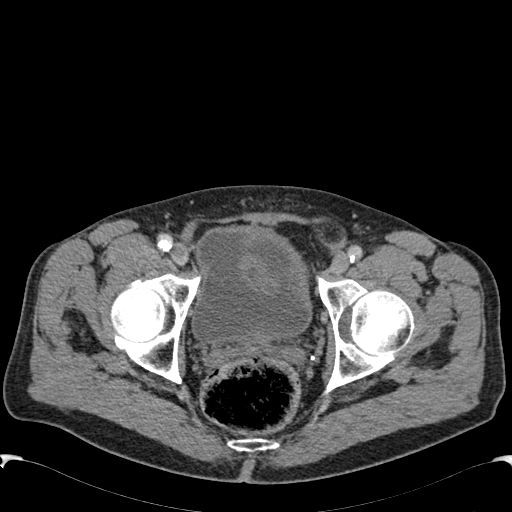

Pelvis | CT image
Segmented structures:
- urinary bladder: bbox(191, 225, 311, 348)